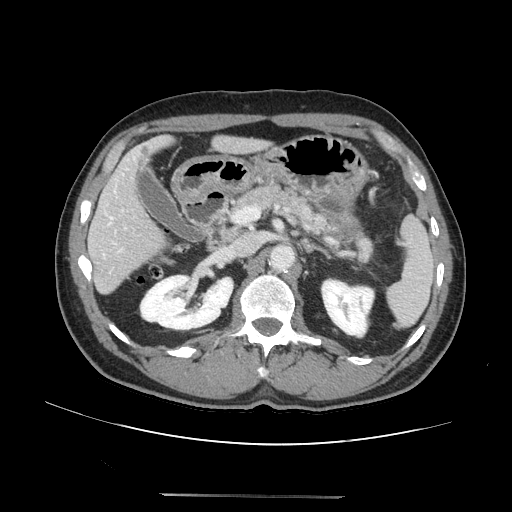
CT scan slice
Pancreatic tumor — 324, 219, 353, 239.
Pancreas — 340, 224, 372, 261; 239, 186, 332, 236.